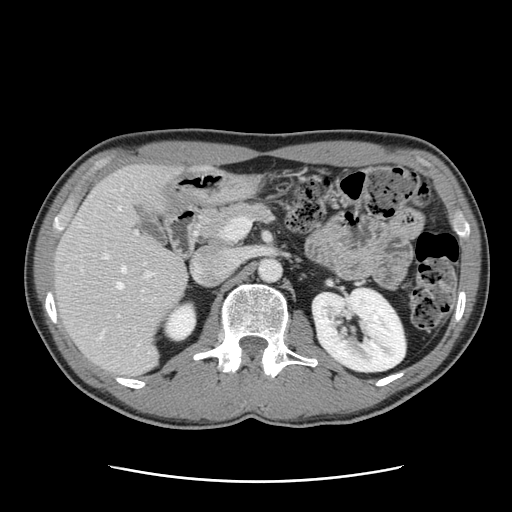 Liver, CT image
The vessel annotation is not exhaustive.
8 hepatic vessel regions are bounded by (left=144, top=272, right=152, bottom=276), (left=135, top=231, right=136, bottom=233), (left=103, top=255, right=107, bottom=258), (left=118, top=207, right=120, bottom=209), (left=121, top=267, right=125, bottom=271), (left=98, top=328, right=104, bottom=339), (left=116, top=282, right=122, bottom=288), (left=142, top=290, right=143, bottom=291).